CT image 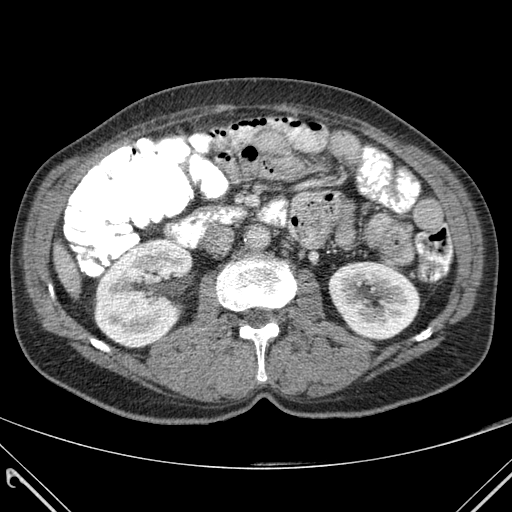 4 bone regions appear at (x1=91, y1=339, x2=108, y2=350), (x1=416, y1=329, x2=430, y2=340), (x1=240, y1=323, x2=278, y2=380), (x1=217, y1=259, x2=295, y2=310). 2 kidney regions are bounded by (x1=96, y1=240, x2=186, y2=346), (x1=330, y1=263, x2=418, y2=338). The liver is bounded by (x1=54, y1=243, x2=79, y2=297).